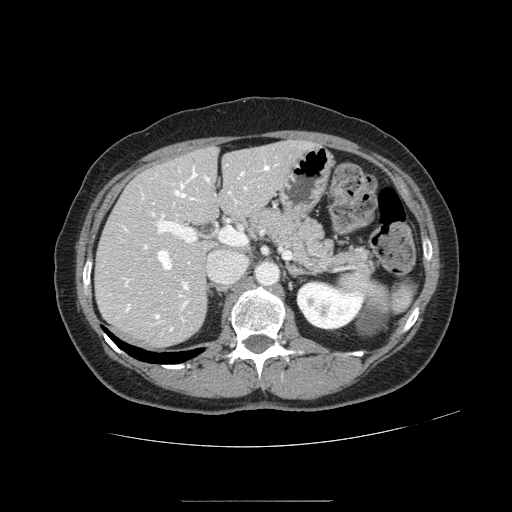 Abdomen | CT image
The pancreas is bounded by 244 207 375 279.